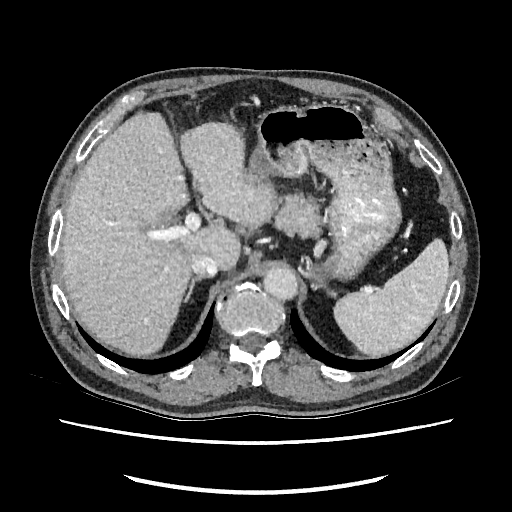 CT, Liver, Image size 512x512

focal liver lesion: 161, 209, 171, 218 | liver: 62, 114, 238, 354; 181, 122, 273, 224